Image size 512x512; CT scan slice
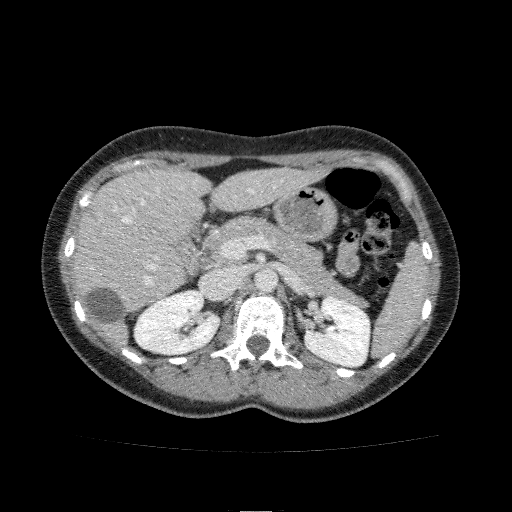
2 kidney regions appear at (134,291,218,354), (305,297,369,366). 2 liver regions appear at (211,167,325,211), (73,166,210,345).